512x512 | CT image 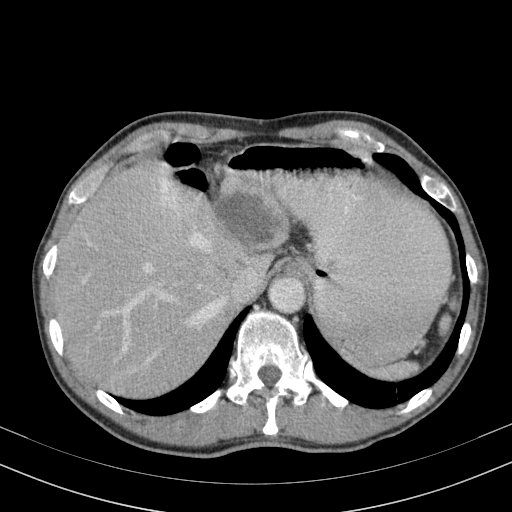

focal_liver_lesion:
  - <bbox>214, 192, 279, 243</bbox>
liver:
  - <bbox>55, 158, 289, 398</bbox>